Field of view 360x360 mm; Computed tomography; Thorax
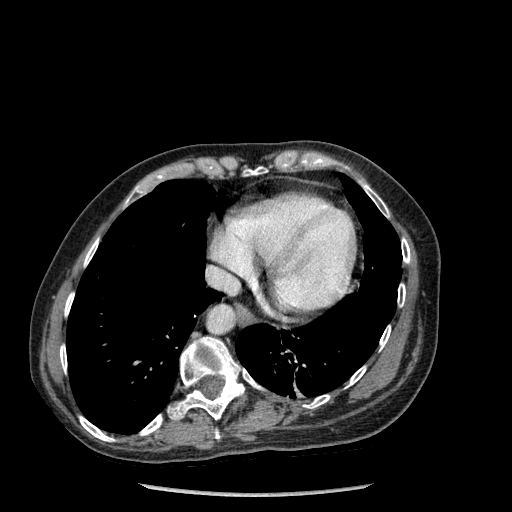 Bone — 140 414 162 435, 397 283 405 306, 401 238 410 263, 84 238 98 266, 125 185 145 206, 379 325 390 350, 64 292 74 316, 167 337 262 419, 359 180 389 217, 345 366 366 388, 244 166 267 175, 60 344 67 373, 79 416 115 441, 303 394 329 408.
Lung — 66 179 222 434, 236 174 401 398.